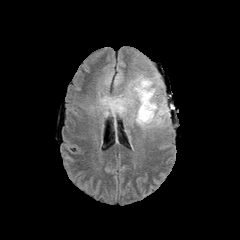
FLAIR MR image.
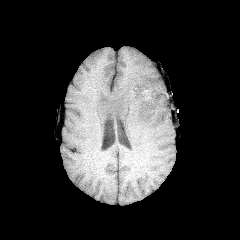
T1-weighted MRI.
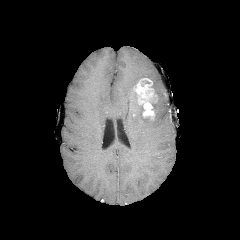
Post-contrast T1-weighted MR of the same slice.
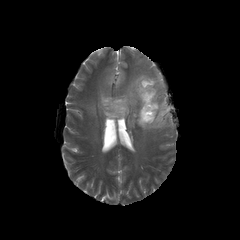
T2-weighted magnetic resonance of the same slice.
240x240 | Head
Edema: bounding box x1=114 y1=74 x2=123 y2=89, x1=98 y1=69 x2=170 y2=130.
Enhancing tumor: bounding box x1=133 y1=78 x2=155 y2=118.
Non-enhancing tumor core: bounding box x1=129 y1=88 x2=158 y2=121.